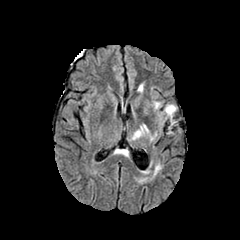
FLAIR magnetic resonance.
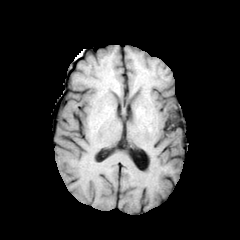
Same slice, T1-weighted MR.
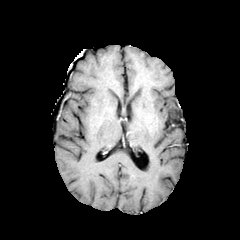
Post-contrast T1-weighted MR.
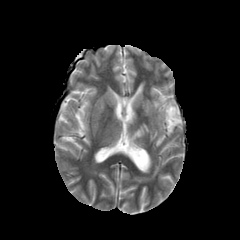
T2-weighted MR of the same slice.
Head
Annotated regions:
* non-enhancing tumor core: 168,107,175,123
* edema: 154,102,179,133; 132,125,148,139